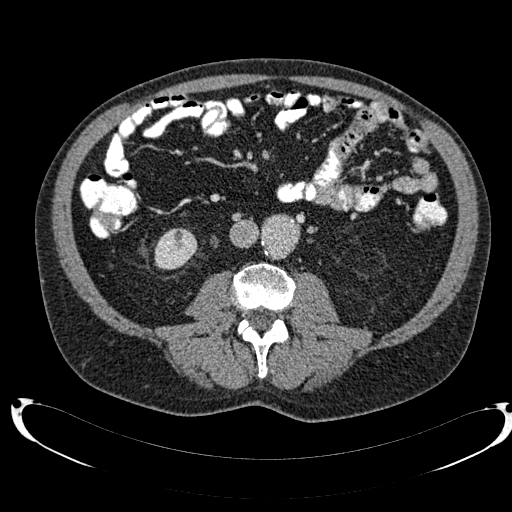
CT image
Kidney = (155,233,197,269).